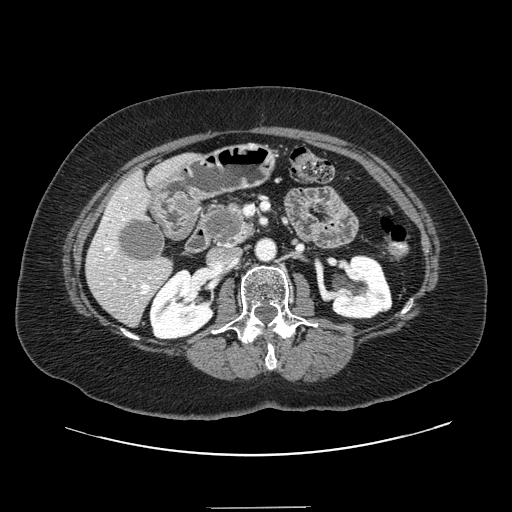

CT scan slice

<segmentation>
  <pancreas>l=201, t=203, r=255, b=248</pancreas>
  <pancreatic_tumor>l=206, t=208, r=241, b=243</pancreatic_tumor>
</segmentation>